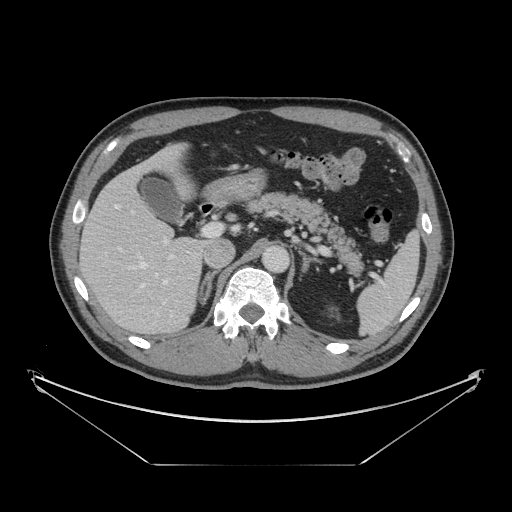

CT image. 512x512. Abdomen. pancreas:
  - left=245, top=191, right=363, bottom=275